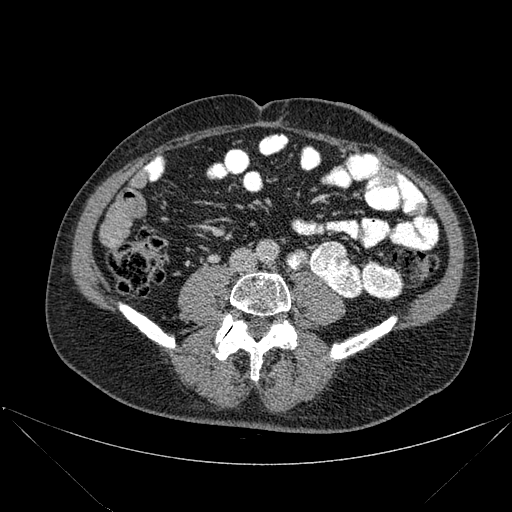
CT slice

Annotated regions:
- bone: 120 304 175 347, 330 317 396 358, 213 315 296 380, 230 273 290 315